CT scan slice

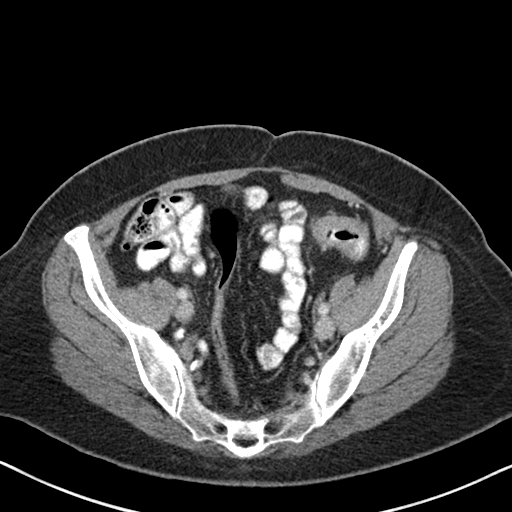
The colon tumor is located at 313 216 369 261.